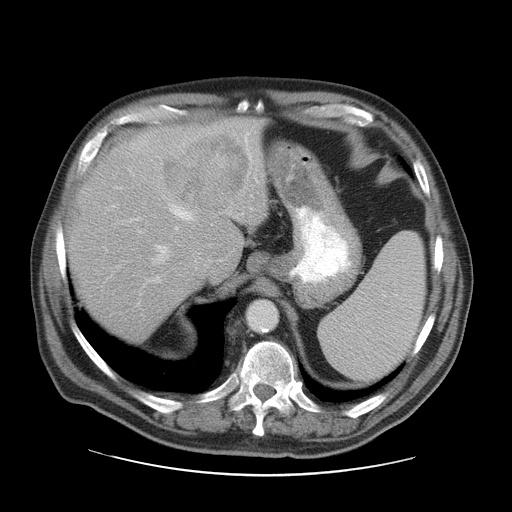

CT slice, Image size 512x512, Abdomen

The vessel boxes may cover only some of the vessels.
Annotated regions:
- liver tumor: x1=164, y1=135, x2=248, y2=211
- hepatic vessel: x1=170, y1=205, x2=190, y2=219; x1=155, y1=277, x2=160, y2=281; x1=157, y1=246, x2=166, y2=252; x1=175, y1=228, x2=177, y2=229; x1=131, y1=219, x2=134, y2=220; x1=112, y1=205, x2=114, y2=207; x1=156, y1=254, x2=161, y2=261; x1=255, y1=178, x2=256, y2=180